Image size 240x240; Field of view 240x240 mm; Slice 114/155
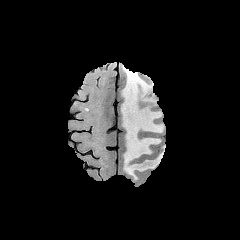
FLAIR magnetic resonance.
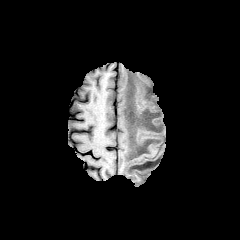
T1-weighted MR image of the same slice.
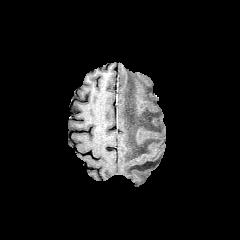
Post-contrast T1-weighted MR.
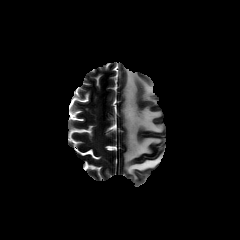
T2-weighted MR image.
Findings:
• edema: [121, 67, 163, 179]